CT slice. Abdomen. Slice 132/155.

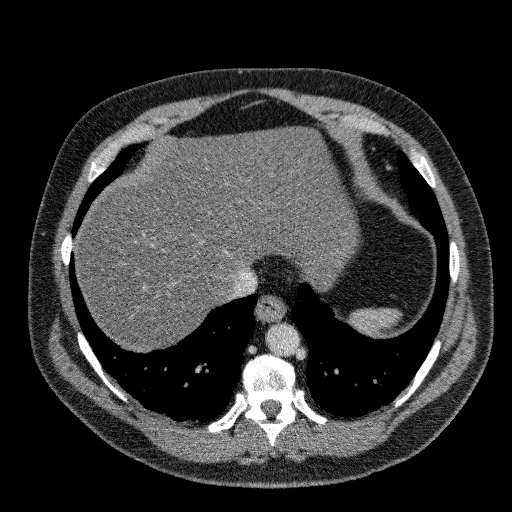 The liver is bounded by (left=73, top=126, right=342, bottom=351).